CT | Liver
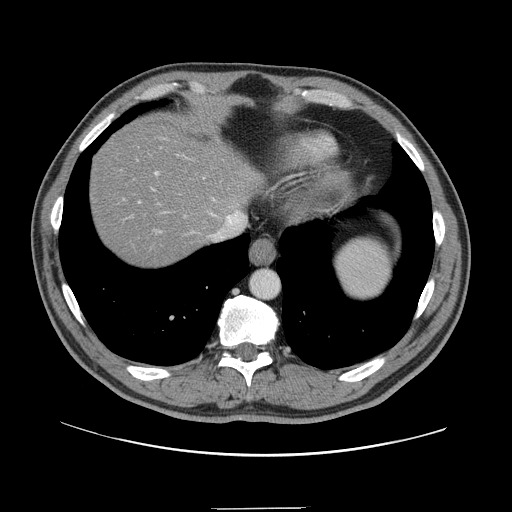

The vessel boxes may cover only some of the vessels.
hepatic vessel: <box>154,230,161,232</box>, <box>226,216,232,221</box>, <box>211,213,214,215</box>, <box>212,236,213,237</box>, <box>156,172,158,174</box>, <box>213,199,214,201</box>, <box>234,211,239,215</box>